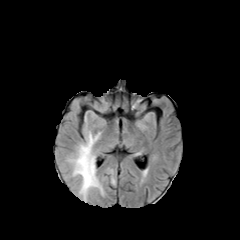
FLAIR magnetic resonance.
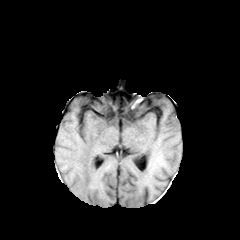
T1-weighted MR image of the same slice.
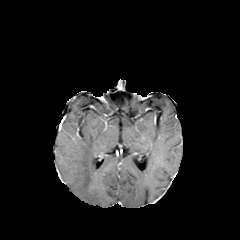
Same slice, post-contrast T1-weighted MR.
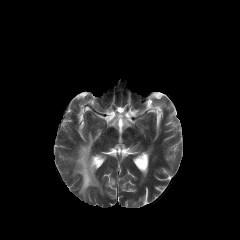
T2-weighted MRI.
240x240.
The edema appears at box=[68, 133, 102, 199].